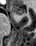

MR. Hippocampus.

<segmentation>
  <anterior_hippocampus>10 6 25 15</anterior_hippocampus>
</segmentation>